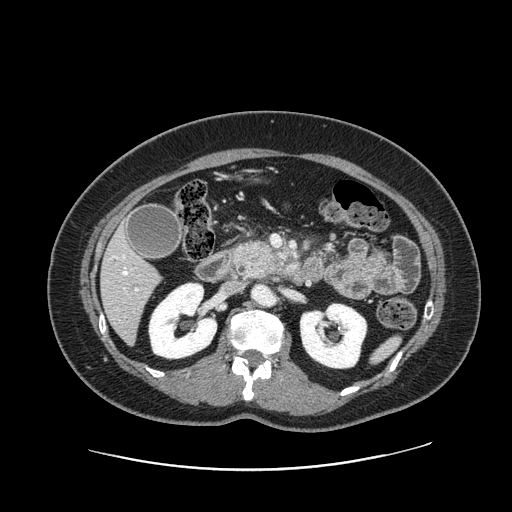 CT scan slice
Segmented structures:
- pancreatic tumor: left=246, top=246, right=265, bottom=263
- pancreas: left=232, top=241, right=283, bottom=278